Abdomen, CT slice

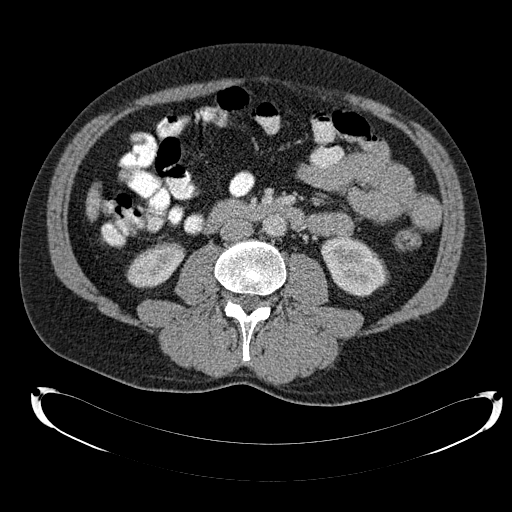
Liver at <bbox>87, 190, 98, 218</bbox>.
Kidney at <bbox>321, 235, 385, 295</bbox>, <bbox>128, 245, 183, 286</bbox>.